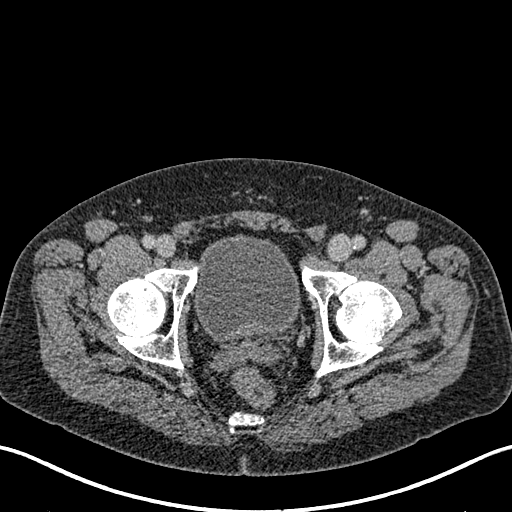

Lower abdomen, CT scan slice
Annotated regions:
- urinary bladder: (x1=194, y1=234, x2=300, y2=333)